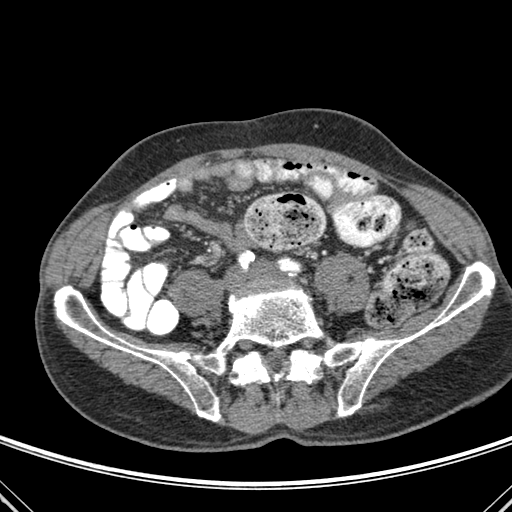 CT image
- bone: {"x1": 54, "y1": 285, "x2": 323, "y2": 421}, {"x1": 279, "y1": 261, "x2": 494, "y2": 416}, {"x1": 231, "y1": 352, "x2": 270, "y2": 385}